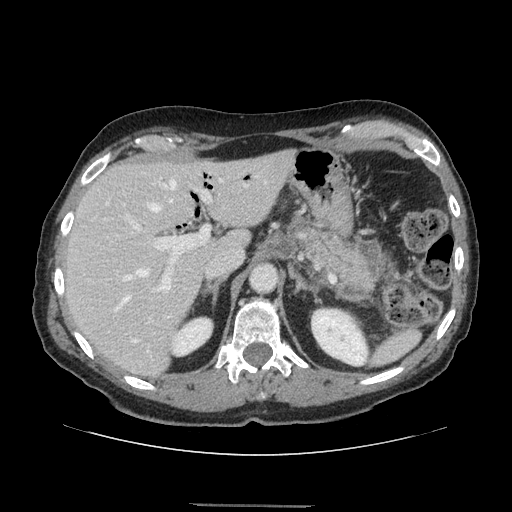

Computed tomography
{
  "pancreas": [
    "l=297, t=226, r=372, b=291"
  ]
}